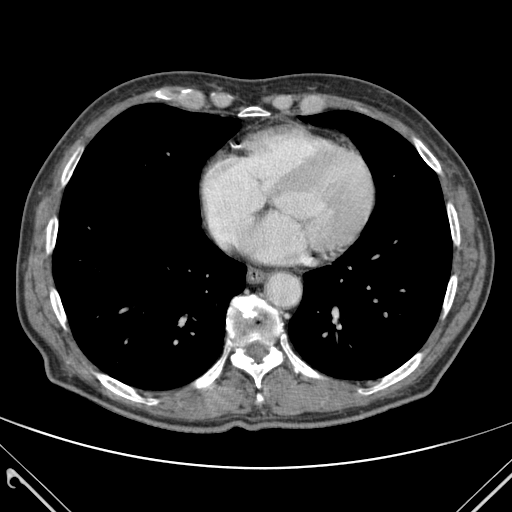

CT slice.

Lung: bounding box [52,103,246,389], [288,110,452,379].
Bone: bounding box [50,286,65,325], [97,375,156,404], [363,354,420,393], [448,204,459,243], [226,295,319,387], [239,107,269,115], [47,213,57,253], [415,140,440,171], [62,153,78,184], [196,358,224,387], [443,276,456,313].